CT image 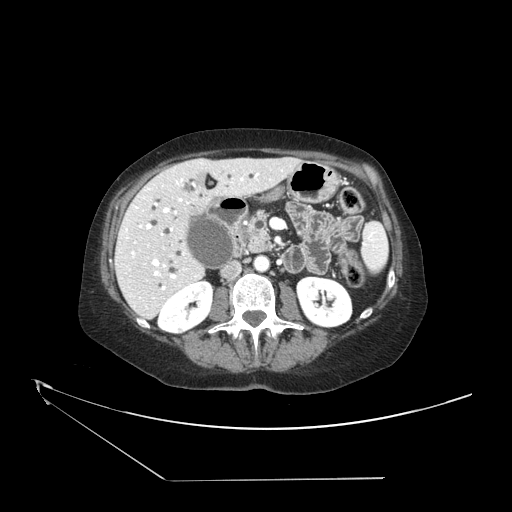 The pancreas appears at (246,211,271,252).